FLAIR MR image.
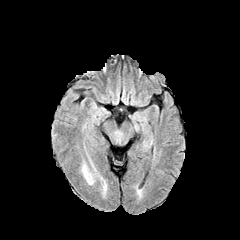
T1-weighted MR.
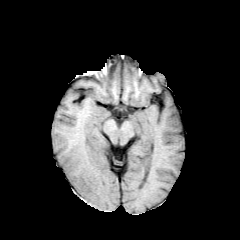
Post-contrast T1-weighted magnetic resonance.
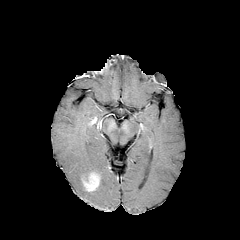
T2-weighted MR image.
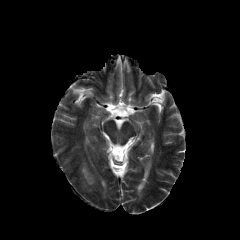
Head.
Enhancing tumor — <bbox>84, 175, 95, 190</bbox>.
Edema — <bbox>81, 163, 89, 181</bbox>.